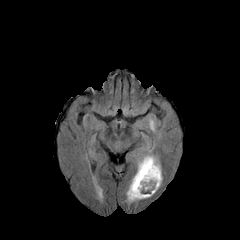
FLAIR MR.
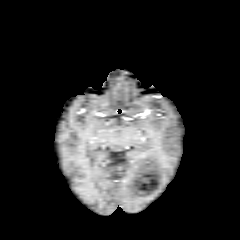
Same slice, T1-weighted MR image.
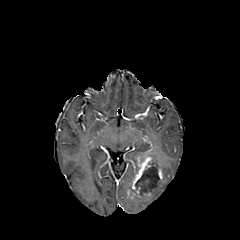
Post-contrast T1-weighted MR.
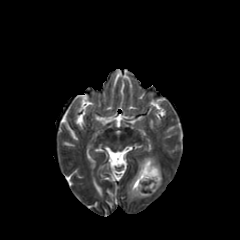
T2-weighted MR.
Head.
edema: bbox=[126, 166, 147, 202]; bbox=[136, 132, 161, 170] | non-enhancing tumor core: bbox=[135, 166, 159, 195] | enhancing tumor: bbox=[132, 157, 151, 192]